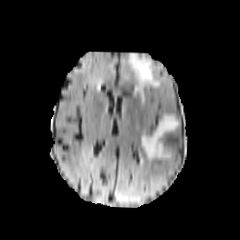
FLAIR MR image.
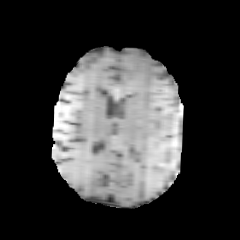
T1-weighted MR.
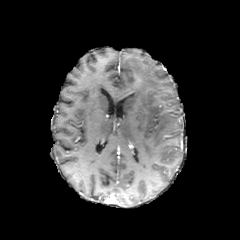
Post-contrast T1-weighted MR image.
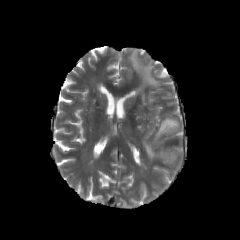
T2-weighted MRI of the same slice.
Brain
2 edema regions appear at (141,114,179,160), (129,50,161,103).